240x240; Field of view 240x240 mm
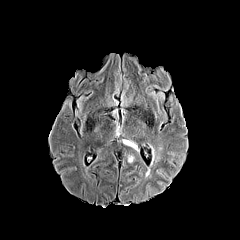
FLAIR MR.
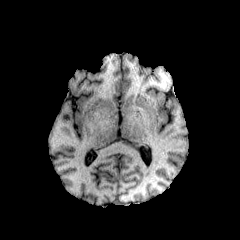
T1-weighted MRI.
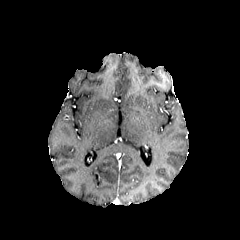
Same slice, post-contrast T1-weighted MR.
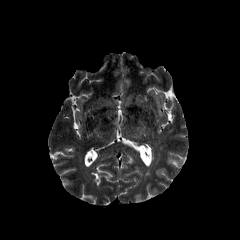
T2-weighted MR image.
- edema: [x1=146, y1=143, x2=162, y2=177]